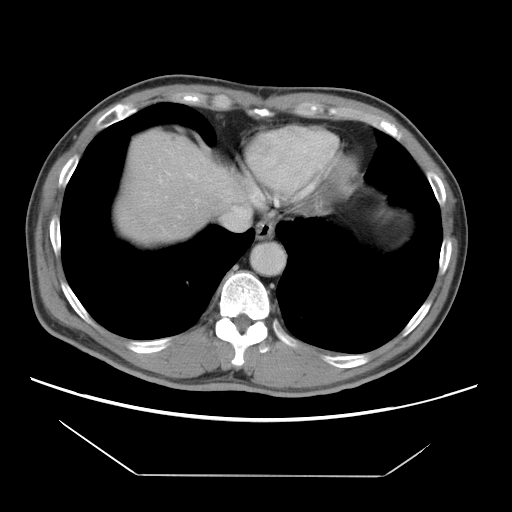 Abdomen | CT image
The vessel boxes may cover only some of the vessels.
Hepatic vessel: 221, 209, 245, 231; 166, 172, 168, 174; 188, 174, 197, 178; 225, 191, 229, 192.